Field of view 360 mm wide, 0.80 mm slice spacing | 512x512 px | CT scan slice 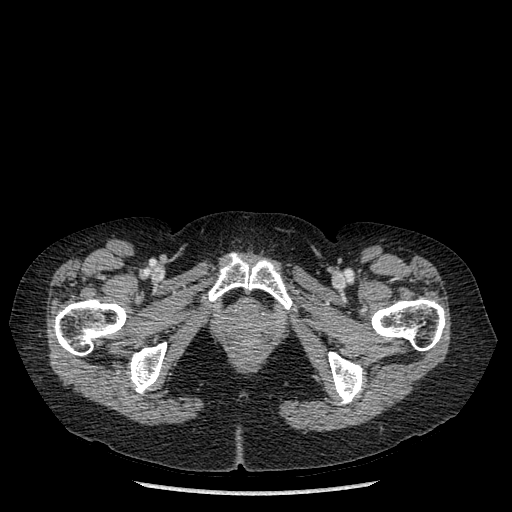 Bone: <bbox>328, 352, 364, 403</bbox>, <bbox>128, 342, 166, 393</bbox>, <bbox>208, 253, 292, 309</bbox>, <bbox>371, 298, 445, 350</bbox>, <bbox>53, 299, 126, 355</bbox>.